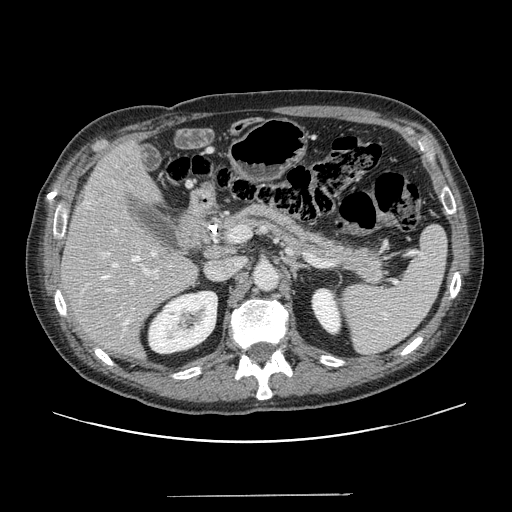

CT.

The pancreas is located at bbox(191, 204, 387, 287).